Brain. Field of view 240 mm wide, 1.00 mm slice spacing. Slice index 71.
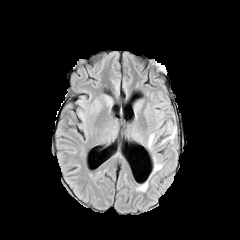
FLAIR magnetic resonance.
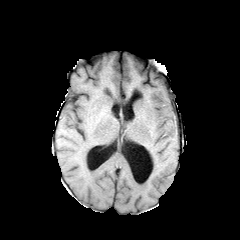
T1-weighted MR.
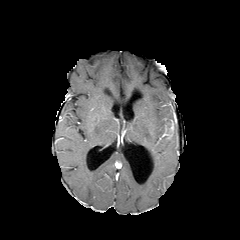
Post-contrast T1-weighted magnetic resonance of the same slice.
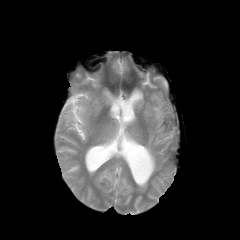
Same slice, T2-weighted MRI.
<segmentation>
  <edema>bbox(152, 156, 162, 173); bbox(147, 116, 176, 150); bbox(137, 181, 148, 191)</edema>
</segmentation>